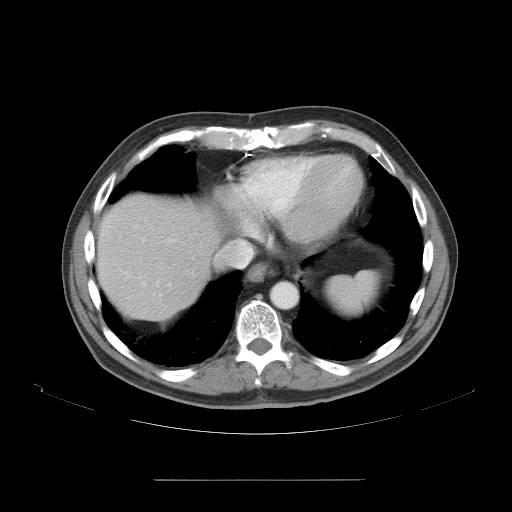
Liver, Computed tomography
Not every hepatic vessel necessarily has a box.
* hepatic vessel: 233:241:251:267, 237:189:239:191